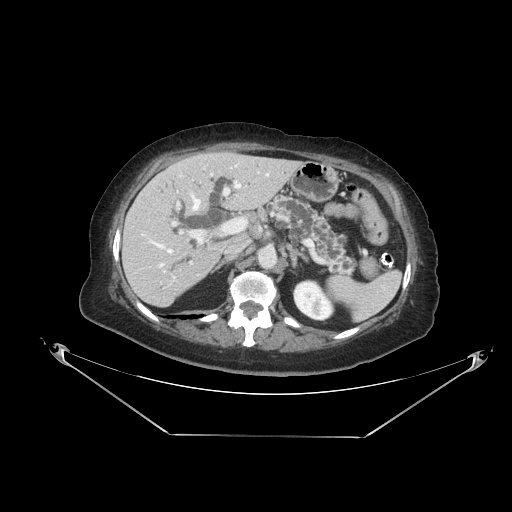

512x512 px, Computed tomography
Segmented structures:
- pancreas: <bbox>268, 195, 355, 274</bbox>